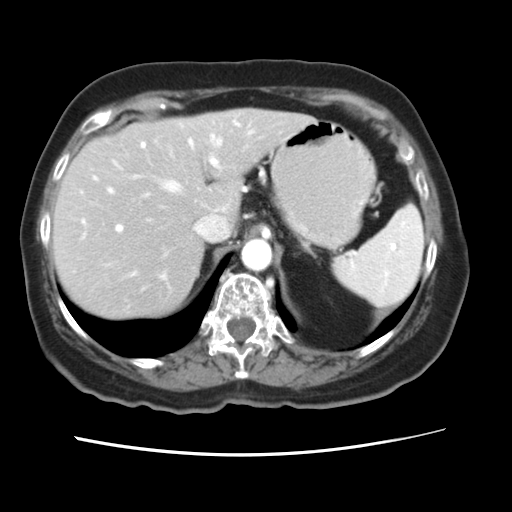

CT image; Image size 512x512
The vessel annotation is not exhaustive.
<segmentation partial="true">
  <hepatic_vessel shown="15" total="17">x1=116 y1=225 x2=122 y2=231, x1=210 y1=134 x2=221 y2=146, x1=129 y1=272 x2=136 y2=275, x1=142 y1=143 x2=144 y2=147, x1=93 y1=177 x2=97 y2=179, x1=233 y1=121 x2=239 y2=125, x1=160 y1=273 x2=165 y2=279, x1=188 y1=139 x2=193 y2=146, x1=82 y1=220 x2=84 y2=223, x1=162 y1=180 x2=180 y2=191, x1=113 y1=160 x2=120 y2=168, x1=248 y1=131 x2=253 y2=134, x1=108 y1=188 x2=112 y2=193, x1=209 y1=157 x2=218 y2=166, x1=143 y1=194 x2=147 y2=196</hepatic_vessel>
</segmentation>